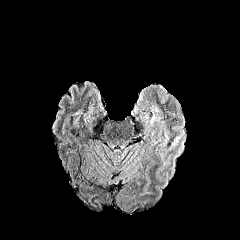
FLAIR MRI.
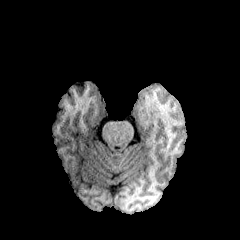
T1-weighted magnetic resonance.
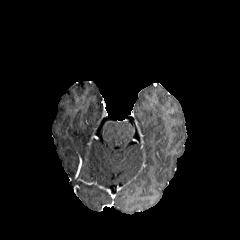
Post-contrast T1-weighted MR image.
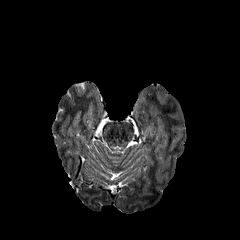
T2-weighted MR image.
{
  "edema": [
    "152, 109, 161, 120"
  ]
}